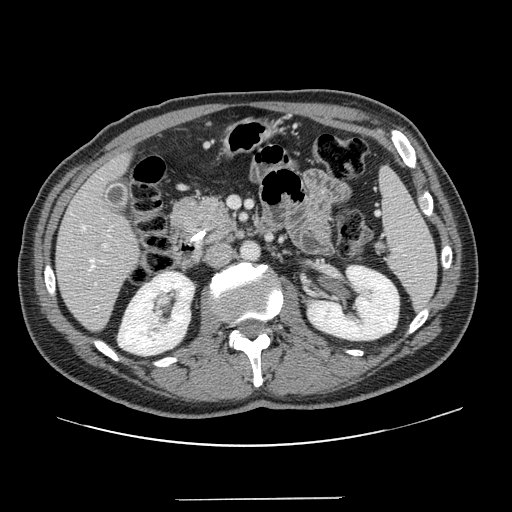 CT image.
2 pancreas regions are located at bbox(170, 192, 227, 247); bbox(226, 208, 240, 239). The pancreatic tumor is located at bbox(191, 198, 235, 247).